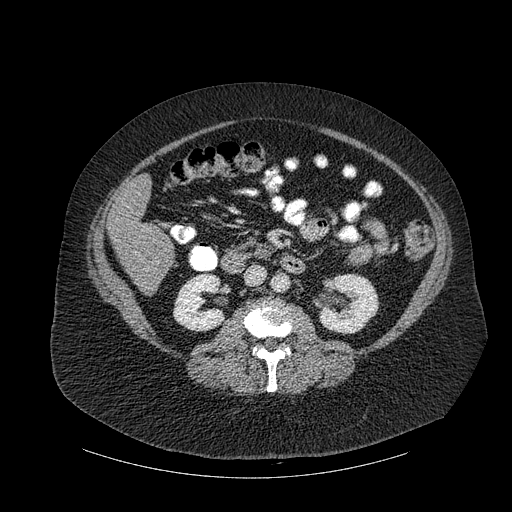

CT image. Image size 512x512.

Annotated regions:
• liver: (x1=108, y1=174, x2=174, y2=291)
• kidney: (x1=173, y1=274, x2=223, y2=330), (x1=320, y1=274, x2=377, y2=333)
• bone: (x1=253, y1=345, x2=290, y2=391), (x1=244, y1=302, x2=295, y2=337)